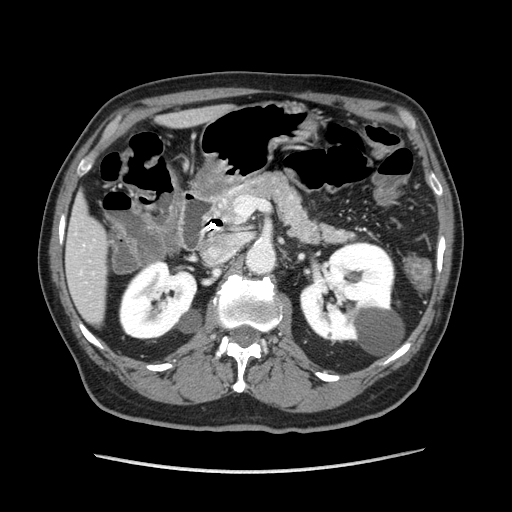

CT

Pancreas = x1=225 y1=172 x2=350 y2=243.